512x512 px; CT; Liver
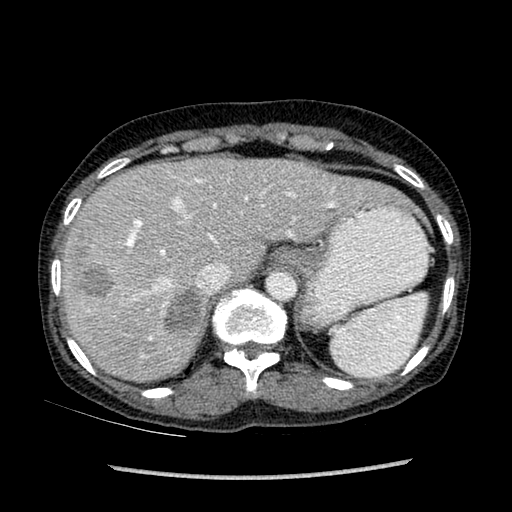

<segmentation>
  <focal_liver_lesion>x1=66, y1=236, x2=113, y2=300; x1=164, y1=290, x2=201, y2=333</focal_liver_lesion>
  <liver>x1=61, y1=158, x2=418, y2=380</liver>
</segmentation>